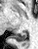 MR. Medial temporal lobe. Image size 38x49.
<segmentation>
  <posterior_hippocampus>box(11, 31, 26, 42)</posterior_hippocampus>
</segmentation>